FLAIR MR.
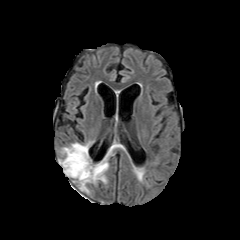
T1-weighted MR image.
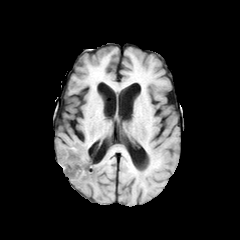
Post-contrast T1-weighted MRI.
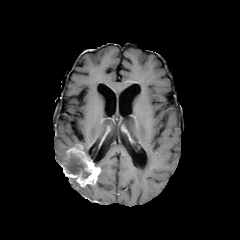
T2-weighted MR image.
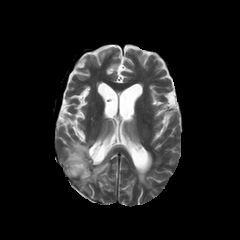
Head
{
  "enhancing_tumor": [
    "x1=64, y1=145, x2=100, y2=185"
  ],
  "non-enhancing_tumor_core": [
    "x1=66, y1=152, x2=89, y2=177"
  ],
  "edema": [
    "x1=59, y1=141, x2=79, y2=169",
    "x1=80, y1=142, x2=89, y2=156",
    "x1=98, y1=158, x2=109, y2=182",
    "x1=136, y1=168, x2=143, y2=181"
  ]
}